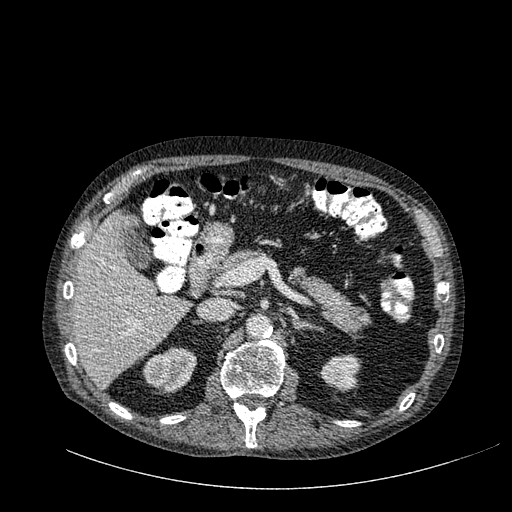
CT. Liver. <segmentation>
  <liver>(left=74, top=211, right=189, bottom=388)</liver>
  <kidney>(left=143, top=347, right=196, bottom=392), (left=320, top=354, right=361, bottom=391)</kidney>
  <hepatic_lesion>(left=112, top=235, right=123, bottom=252), (left=112, top=215, right=137, bottom=233)</hepatic_lesion>
</segmentation>